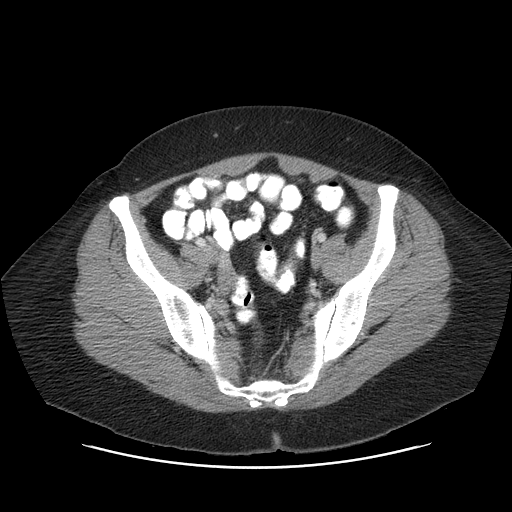
CT slice
Colon tumor: left=277, top=259, right=296, bottom=274.